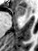 Medial temporal lobe; Magnetic resonance
Anterior hippocampus: bounding box rect(16, 6, 25, 14).